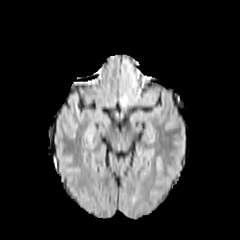
FLAIR magnetic resonance.
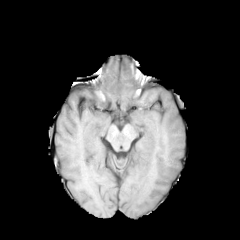
Same slice, T1-weighted MR image.
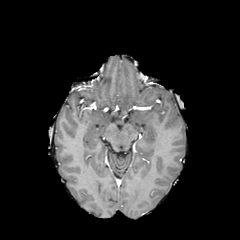
Post-contrast T1-weighted MR image.
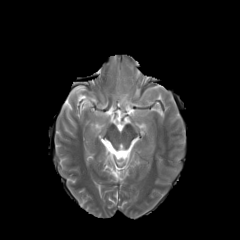
T2-weighted MRI of the same slice.
Brain; 240x240
The edema is at (x1=123, y1=95, x2=151, y2=104).